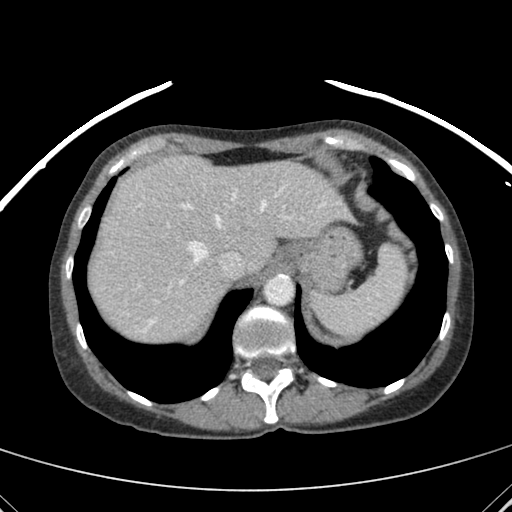 Abdomen | CT slice | 512x512 px
liver:
  - bbox=[90, 155, 350, 341]